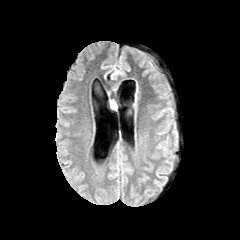
FLAIR MRI.
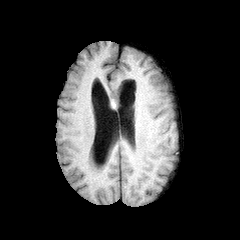
T1-weighted magnetic resonance.
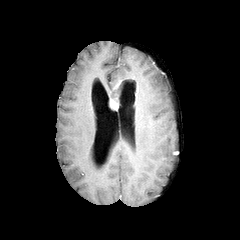
Post-contrast T1-weighted MRI.
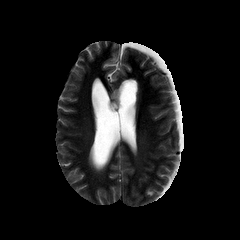
T2-weighted MR image.
enhancing tumor: [110, 100, 117, 109]